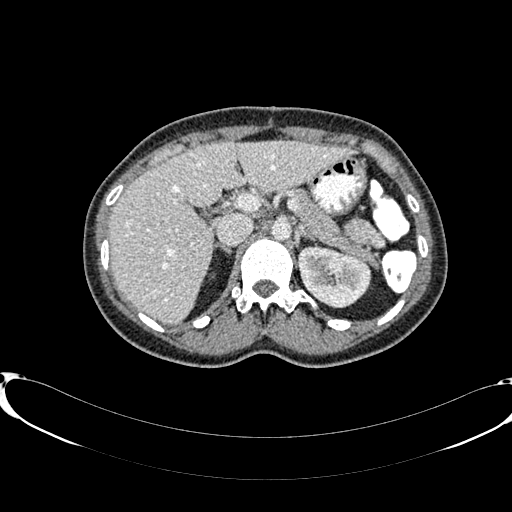

CT slice, 512x512 px
The liver appears at region(108, 141, 357, 322). The kidney is bounded by region(299, 248, 369, 308).